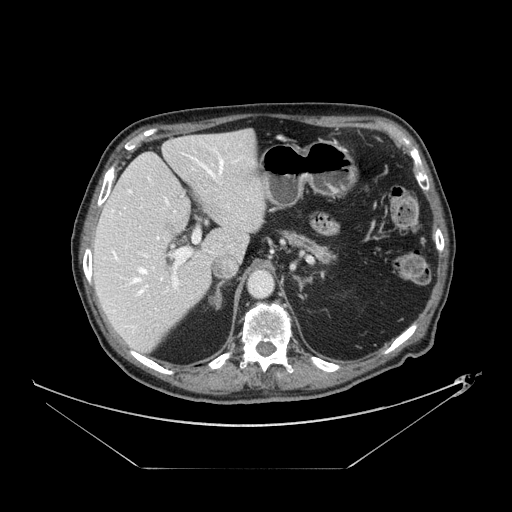

CT scan slice

Pancreas — left=282, top=232, right=334, bottom=263.